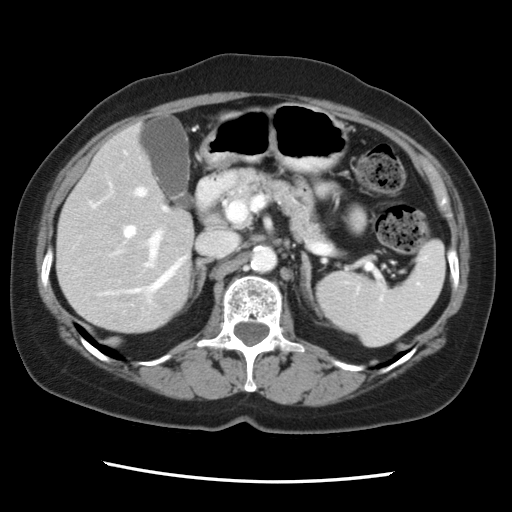 Computed tomography
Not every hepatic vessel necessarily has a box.
8 hepatic vessel regions are bounded by (97, 181, 113, 203), (109, 247, 124, 256), (123, 225, 136, 238), (142, 227, 164, 270), (200, 233, 236, 254), (115, 255, 185, 305), (132, 186, 147, 197), (224, 188, 253, 224).